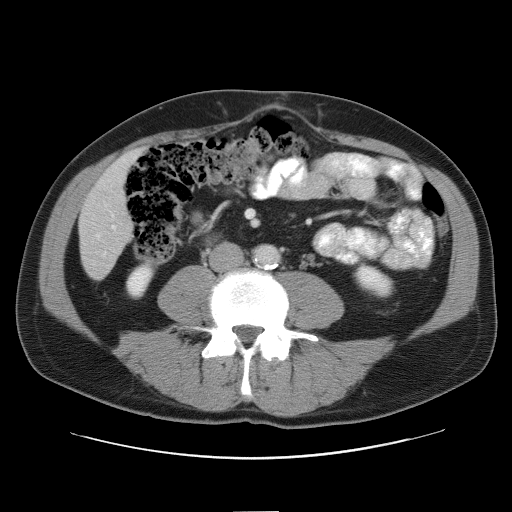
Liver. Computed tomography.
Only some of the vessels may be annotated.
Segmented structures:
* hepatic vessel: {"x1": 112, "y1": 226, "x2": 114, "y2": 229}, {"x1": 111, "y1": 213, "x2": 112, "y2": 217}, {"x1": 102, "y1": 253, "x2": 105, "y2": 256}, {"x1": 96, "y1": 234, "x2": 99, "y2": 237}